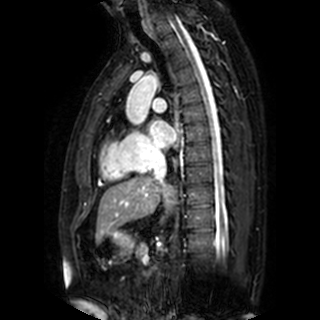
MR image

The left atrium appears at [x1=148, y1=119, x2=175, y2=147].